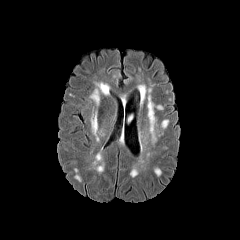
FLAIR magnetic resonance.
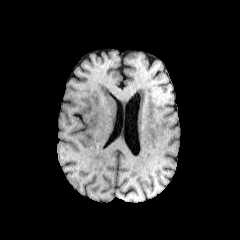
T1-weighted MRI of the same slice.
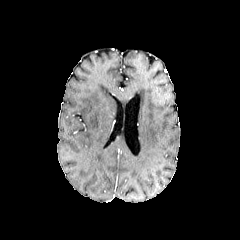
Same slice, post-contrast T1-weighted MRI.
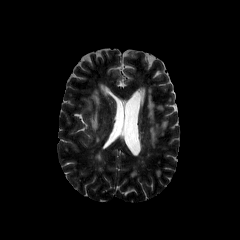
Same slice, T2-weighted magnetic resonance.
Edema — bbox(91, 114, 97, 133); bbox(92, 92, 99, 103).